FLAIR MR image.
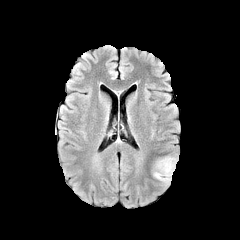
T1-weighted MR.
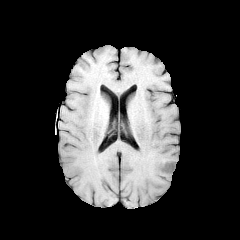
Post-contrast T1-weighted MR.
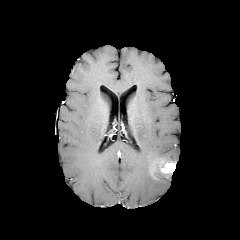
T2-weighted MR image.
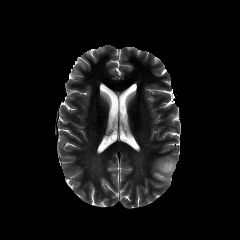
Brain.
Edema — 153, 156, 177, 184.
Enhancing tumor — 160, 162, 176, 173.